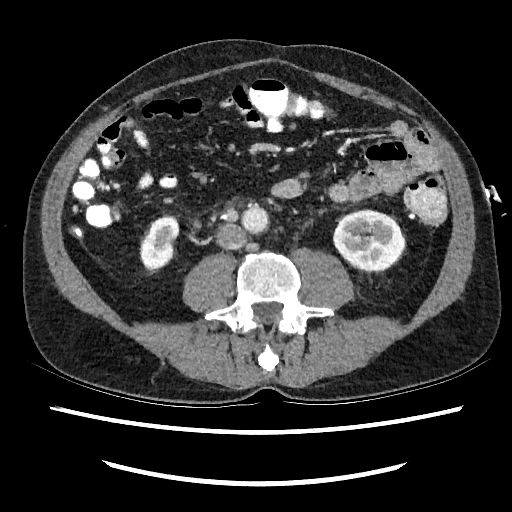
Abdomen; CT image
2 kidney regions are bounded by left=334, top=211, right=403, bottom=270; left=142, top=218, right=178, bottom=267.